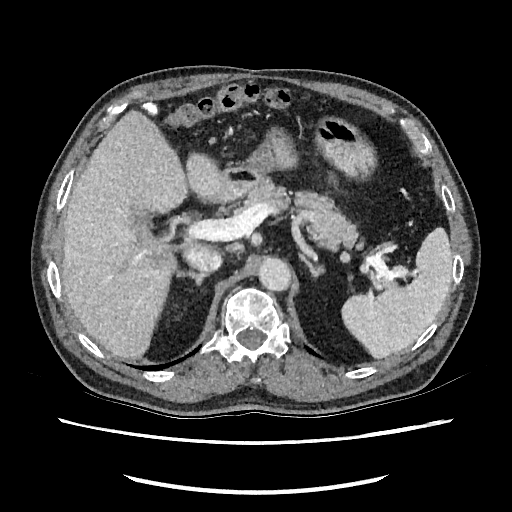 Liver | CT scan slice
Focal liver lesion: bounding box bbox=[135, 215, 172, 265].
Liver: bounding box bbox=[63, 113, 224, 358].